Field of view 403x403 mm; CT slice; 512x512

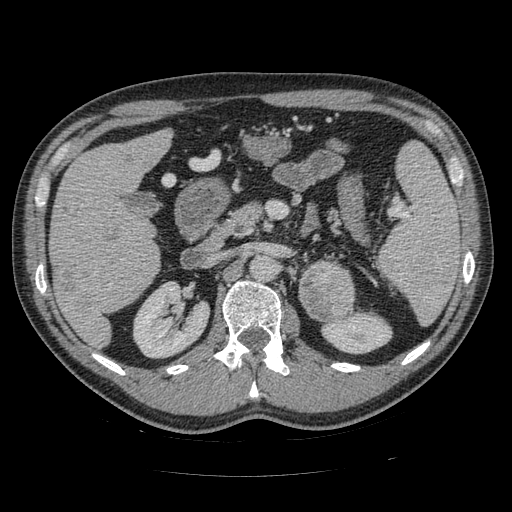
Findings:
* pancreas: (227,203,261,234)
* pancreatic tumor: (300,261,354,321)